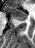

Hippocampus | MRI slice

<segmentation>
  <posterior_hippocampus>left=17, top=18, right=28, bottom=20</posterior_hippocampus>
  <anterior_hippocampus>left=7, top=5, right=28, bottom=17</anterior_hippocampus>
</segmentation>